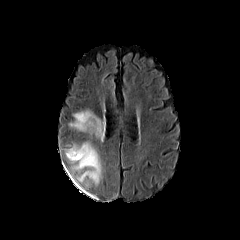
FLAIR MRI.
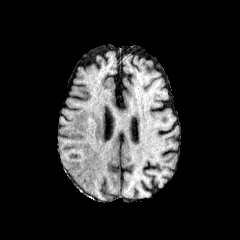
T1-weighted magnetic resonance.
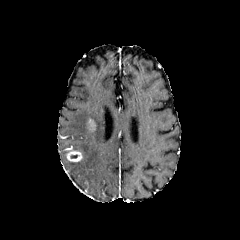
Post-contrast T1-weighted magnetic resonance.
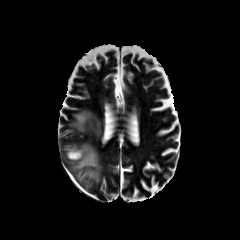
Same slice, T2-weighted MRI.
edema: bbox=[68, 109, 105, 189] | enhancing tumor: bbox=[66, 150, 84, 162]; bbox=[85, 118, 95, 131]